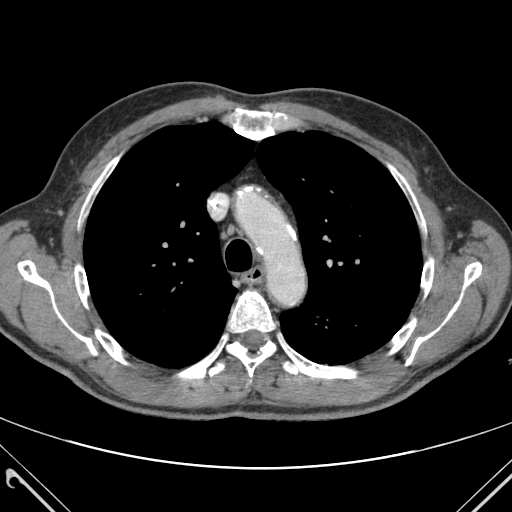
Chest | Computed tomography

bone:
  - x1=389 y1=165 x2=425 y2=227
  - x1=230 y1=291 x2=274 y2=332
  - x1=279 y1=339 x2=355 y2=378
  - x1=463 y1=262 x2=481 y2=289
  - x1=406 y1=294 x2=462 y2=365
  - x1=209 y1=364 x2=223 y2=375
  - x1=79 y1=157 x2=118 y2=225
  - x1=227 y1=341 x2=275 y2=376
  - x1=421 y1=259 x2=433 y2=296
  - x1=74 y1=265 x2=88 y2=307
  - x1=18 y1=260 x2=96 y2=354
  - x1=179 y1=335 x2=226 y2=378
  - x1=390 y1=319 x2=415 y2=353
  - x1=95 y1=330 x2=126 y2=364
  - x1=229 y1=108 x2=286 y2=139
lung:
  - x1=83 y1=122 x2=422 y2=367